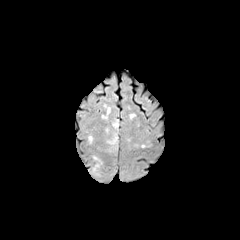
FLAIR MRI.
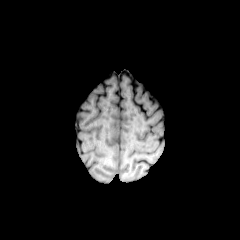
T1-weighted MR.
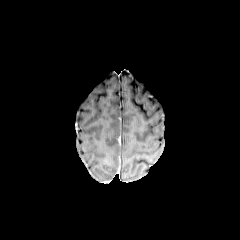
Post-contrast T1-weighted MRI of the same slice.
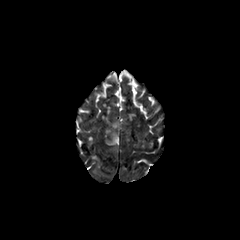
T2-weighted magnetic resonance of the same slice.
Brain.
Edema at (107, 132, 117, 145).